FLAIR MR.
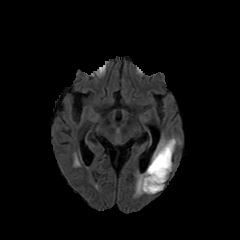
T1-weighted MR.
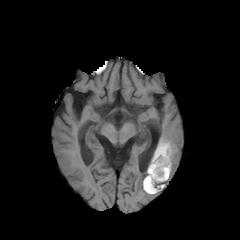
Post-contrast T1-weighted MR.
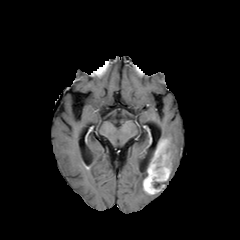
T2-weighted magnetic resonance.
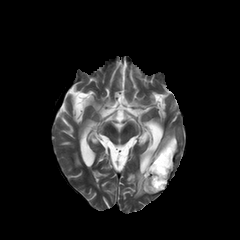
Head, 240x240
The enhancing tumor is at 144:139:171:193. 2 edema regions appear at 134:172:147:195, 162:134:178:169. 2 non-enhancing tumor core regions are bounded by 152:181:165:190, 166:141:174:163.